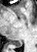 Medial temporal lobe; MR image; Image size 37x52
The posterior hippocampus is bounded by left=12, top=42, right=21, bottom=47.